FLAIR MR.
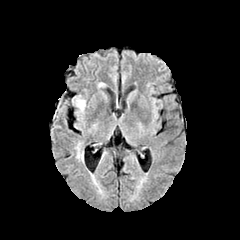
T1-weighted MR image.
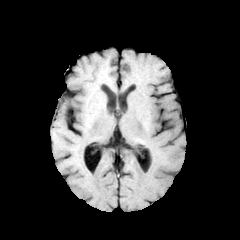
Post-contrast T1-weighted magnetic resonance.
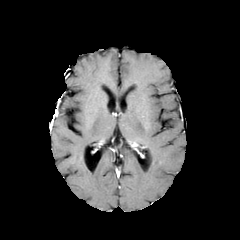
T2-weighted MRI.
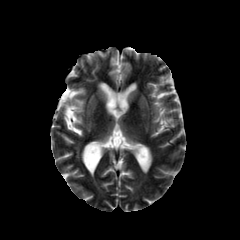
Brain
The edema is located at 72 95 85 128.